Head | 240x240 px | Slice index 102
FLAIR MR.
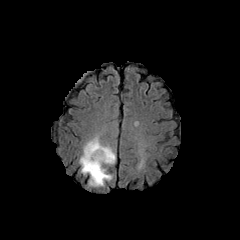
T1-weighted MRI.
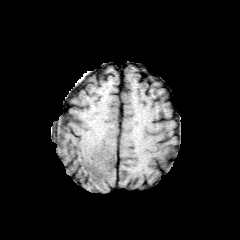
Post-contrast T1-weighted MR.
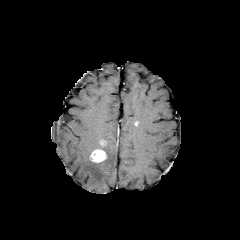
T2-weighted MR image.
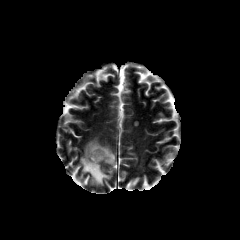
<segmentation>
  <enhancing_tumor>(x1=89, y1=148, x2=107, y2=162)</enhancing_tumor>
  <edema>(x1=79, y1=136, x2=116, y2=187)</edema>
</segmentation>